Brain; Slice index 92
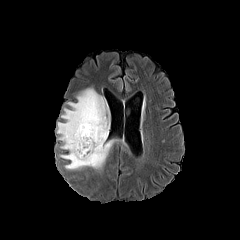
FLAIR MR.
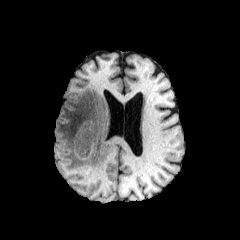
T1-weighted MR image.
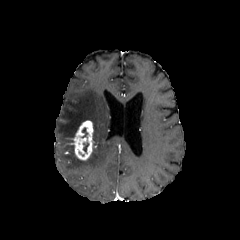
Same slice, post-contrast T1-weighted MR image.
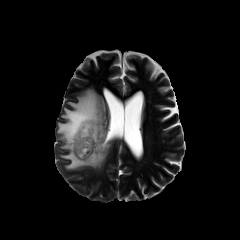
T2-weighted MRI.
Enhancing tumor at {"x1": 68, "y1": 120, "x2": 97, "y2": 161}.
Edema at {"x1": 57, "y1": 88, "x2": 113, "y2": 169}.